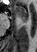 Medial temporal lobe. MRI.
{
  "anterior_hippocampus": [
    "box(16, 6, 28, 21)"
  ]
}